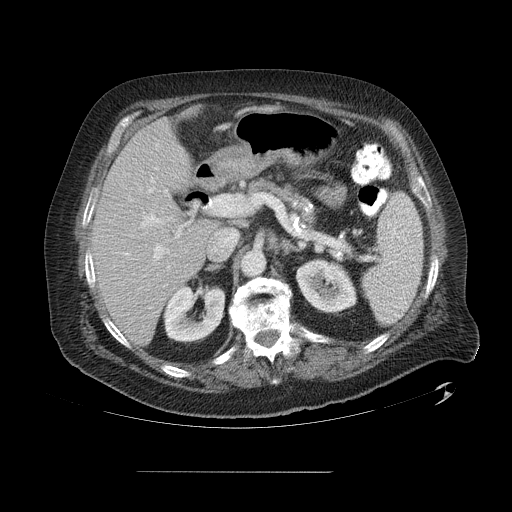

Computed tomography. 512x512 px. Liver.

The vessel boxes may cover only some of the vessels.
10 hepatic vessel regions appear at bbox(147, 187, 154, 192); bbox(167, 265, 170, 267); bbox(172, 263, 174, 265); bbox(151, 175, 154, 182); bbox(141, 213, 159, 227); bbox(164, 190, 166, 192); bbox(175, 229, 180, 237); bbox(209, 197, 227, 214); bbox(154, 244, 162, 259); bbox(166, 249, 169, 252).